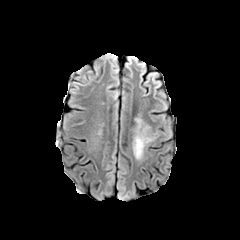
FLAIR MR.
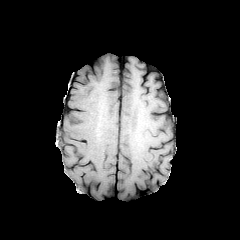
Same slice, T1-weighted MRI.
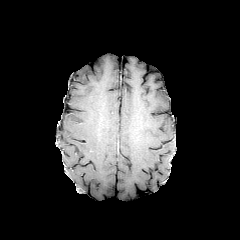
Post-contrast T1-weighted MR.
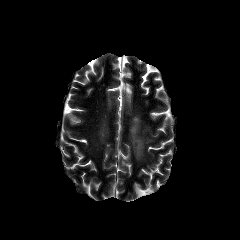
T2-weighted MR.
Annotated regions:
• edema: rect(132, 135, 151, 159)